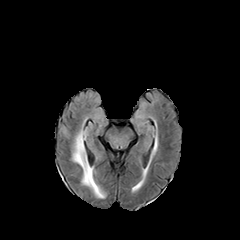
FLAIR MRI.
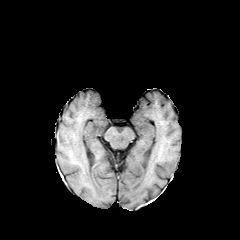
Same slice, T1-weighted MR image.
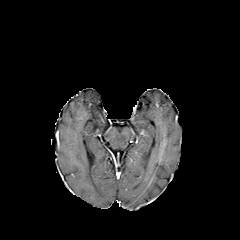
Post-contrast T1-weighted MR image of the same slice.
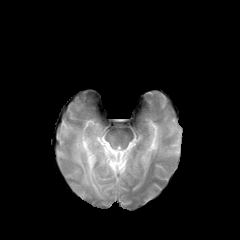
T2-weighted MRI of the same slice.
Brain
The edema is bounded by x1=72, y1=130, x2=105, y2=197.